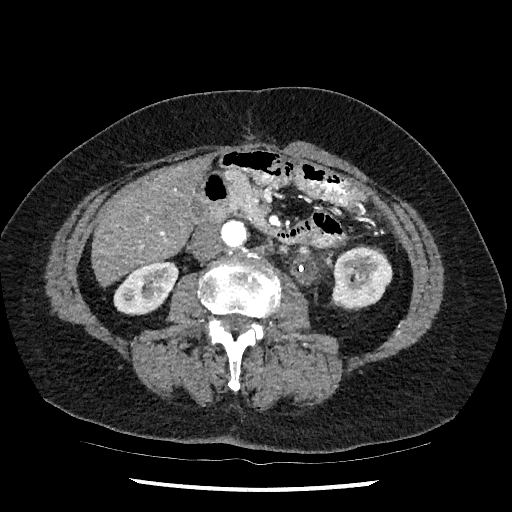 Computed tomography

The liver is located at (92, 159, 208, 285). 2 kidney regions are bounded by (114, 262, 177, 313), (333, 248, 391, 307).